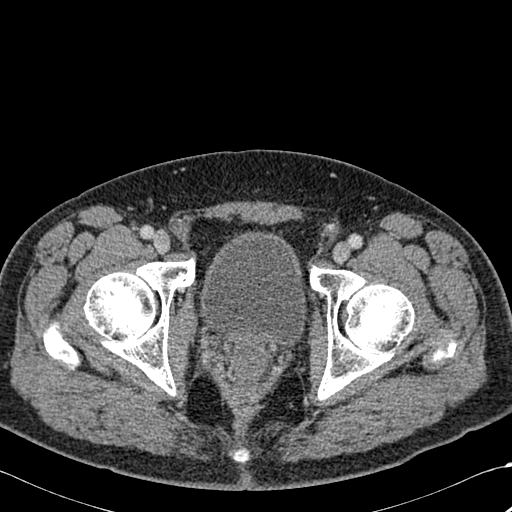 CT image. {
  "bone": [
    "[x1=433, y1=340, x2=455, y2=360]",
    "[x1=43, y1=324, x2=78, y2=368]",
    "[x1=236, y1=452, x2=245, y2=460]",
    "[x1=310, y1=267, x2=414, y2=399]",
    "[x1=84, y1=259, x2=194, y2=394]"
  ]
}